Image size 512x512; Computed tomography
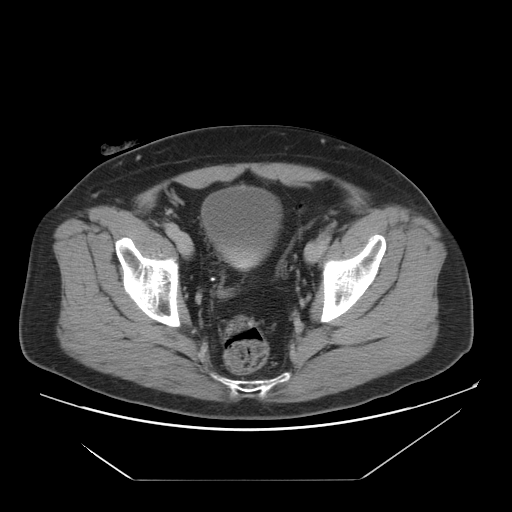
urinary_bladder:
  - x1=203 y1=187 x2=280 y2=268